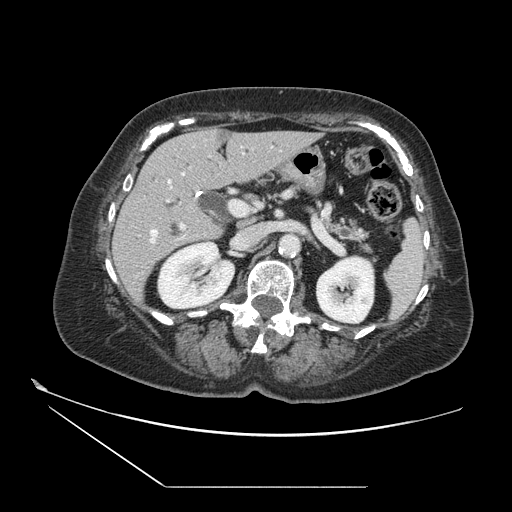
CT scan slice, Abdomen

Pancreas: bounding box [327, 223, 369, 251].